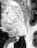 MR image

posterior_hippocampus:
  - 11 38 19 42